Computed tomography; Image width 430 mm; Abdomen 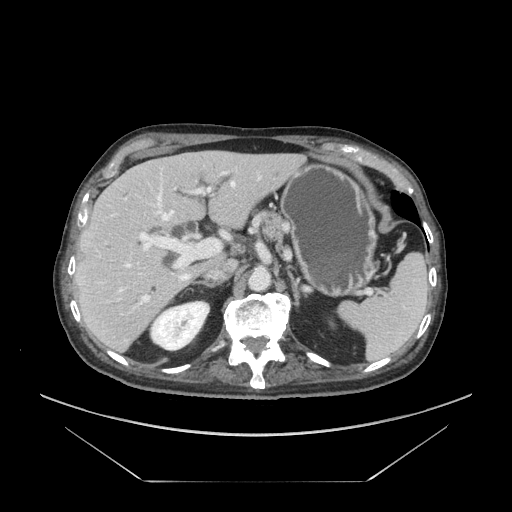

Pancreas: [x1=258, y1=211, x2=281, y2=242].